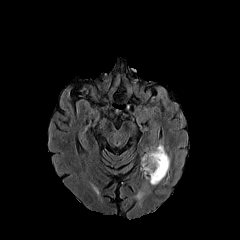
FLAIR MR.
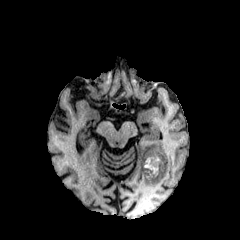
T1-weighted magnetic resonance.
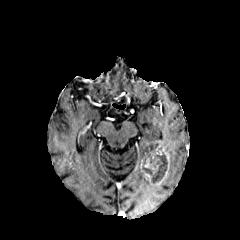
Post-contrast T1-weighted MRI.
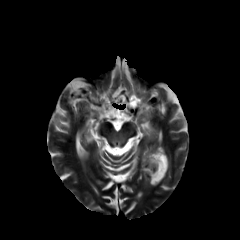
T2-weighted magnetic resonance.
Brain.
Non-enhancing tumor core = <box>145,155,167,183</box>.
Enhancing tumor = <box>140,147,170,179</box>.